Abdomen | CT slice 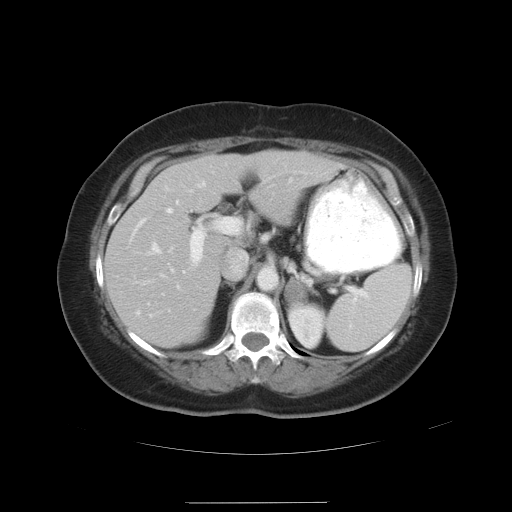

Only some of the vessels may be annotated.
[15/16] hepatic vessel: [176,201,177,203], [189,190,192,192], [177,285,179,288], [146,241,161,255], [166,208,173,213], [160,274,164,277], [168,246,173,251], [190,221,205,266], [130,218,146,241], [197,181,205,187], [183,270,185,272], [135,310,140,315], [133,279,154,284], [213,218,241,234], [232,251,246,273]